CT 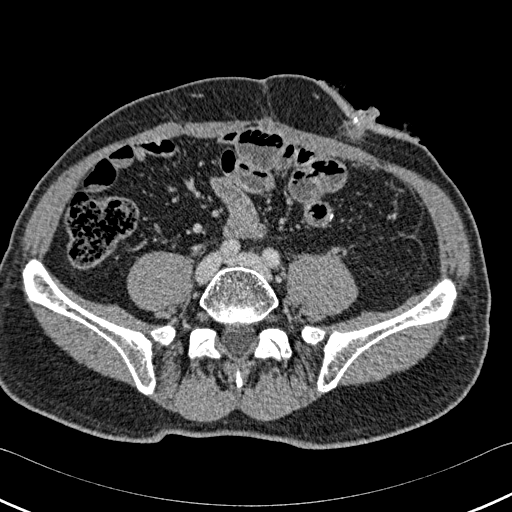
bone:
  - x1=189, y1=329, x2=220, y2=358
  - x1=200, y1=267, x2=277, y2=323
  - x1=255, y1=329, x2=291, y2=359
  - x1=23, y1=260, x2=174, y2=394
  - x1=302, y1=279, x2=455, y2=391
  - x1=236, y1=370, x2=242, y2=387